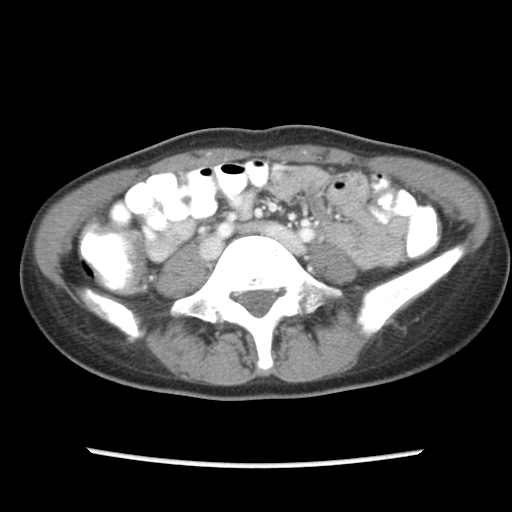
Computed tomography | 512x512
Colon tumor — region(114, 230, 147, 295).